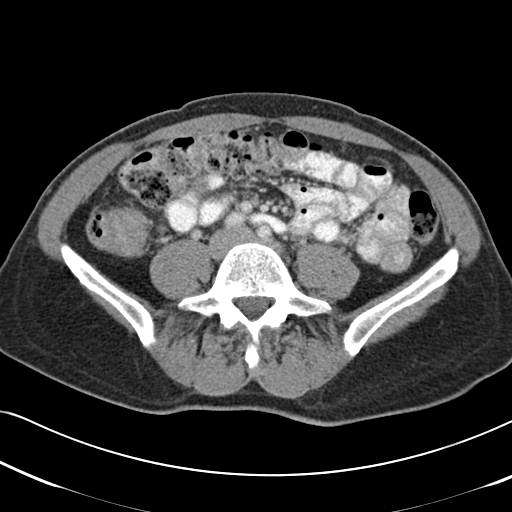
CT
Colon tumor = region(99, 208, 150, 256).